CT scan slice; Slice index 237; Field of view 432x432 mm

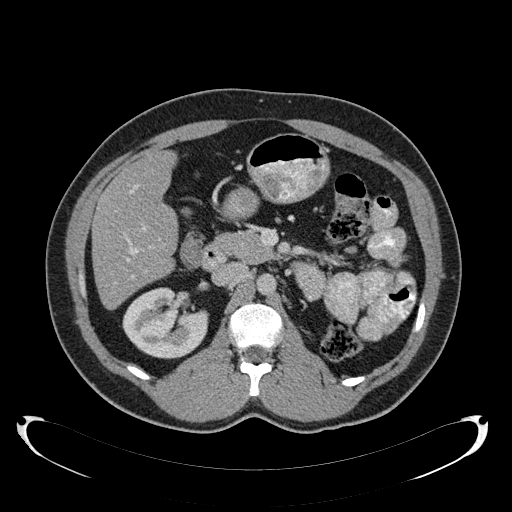
* liver: l=92, t=151, r=177, b=308
* kidney: l=123, t=288, r=207, b=357